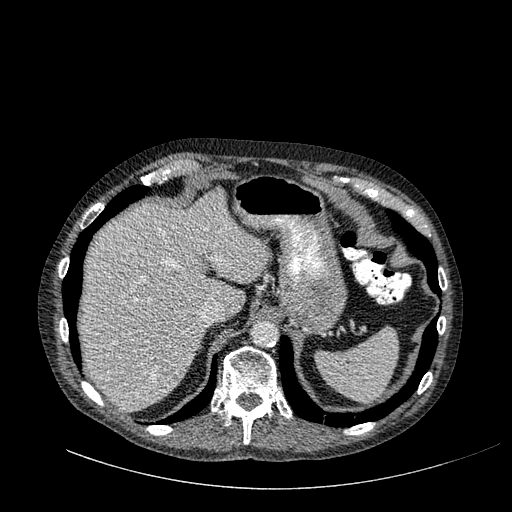
Computed tomography
Segmented structures:
• liver: 80,190,266,410